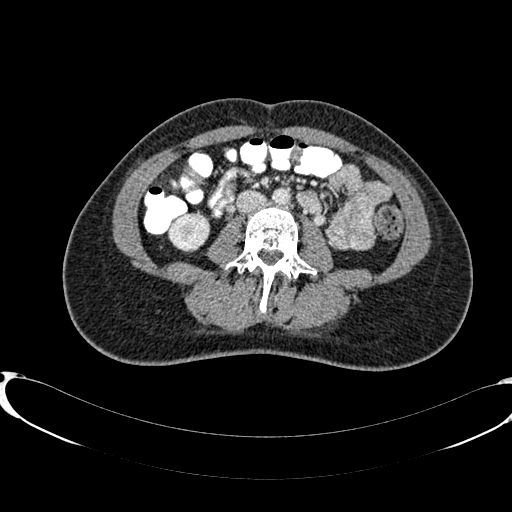
Abdomen, Image size 512x512, Computed tomography

kidney:
  - {"x1": 170, "y1": 216, "x2": 207, "y2": 249}